Slice 42 of 113, CT scan slice

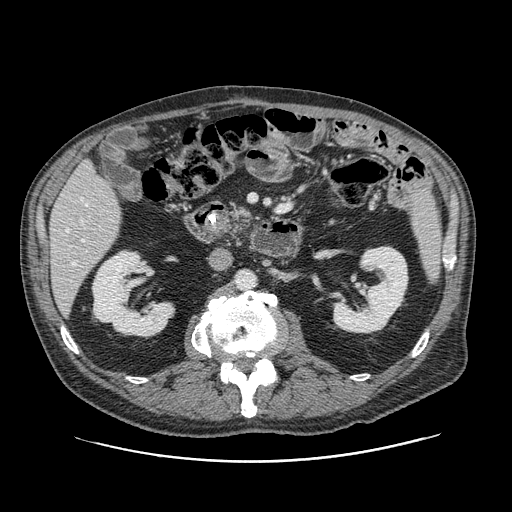 pancreas:
  - 227, 206, 246, 224